Brain. Field of view 240x240 mm.
FLAIR MRI.
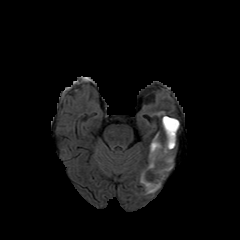
T1-weighted magnetic resonance.
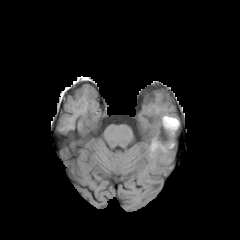
Post-contrast T1-weighted magnetic resonance.
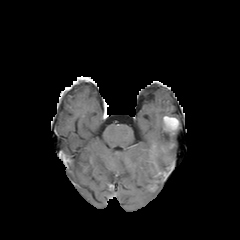
T2-weighted MR.
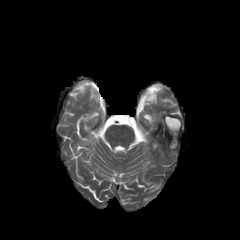
{
  "non-enhancing_tumor_core": [
    "167,128,177,147"
  ],
  "enhancing_tumor": [
    "164,117,177,131"
  ],
  "edema": [
    "148,130,173,180",
    "140,172,160,192"
  ]
}